Abdomen; Computed tomography 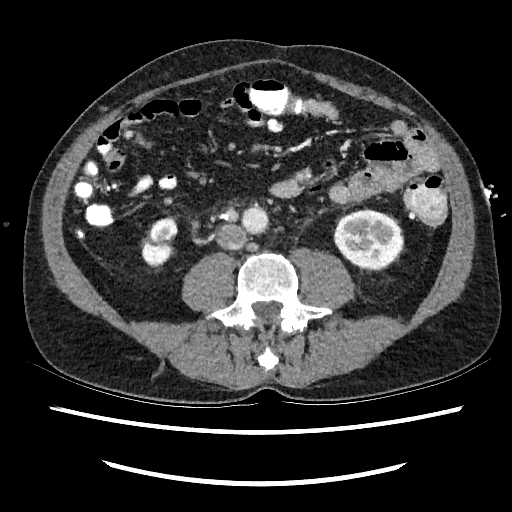

Segmented structures:
• kidney: box=[143, 244, 169, 263]; box=[335, 211, 402, 268]; box=[151, 220, 176, 240]